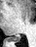

Magnetic resonance, Hippocampus

The posterior hippocampus appears at (left=11, top=36, right=20, bottom=42).